Brain; Image size 240x240
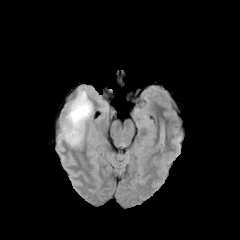
FLAIR magnetic resonance.
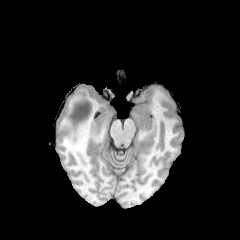
Same slice, T1-weighted magnetic resonance.
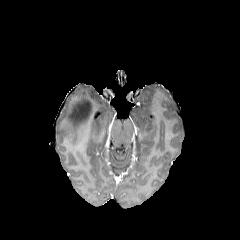
Same slice, post-contrast T1-weighted MR image.
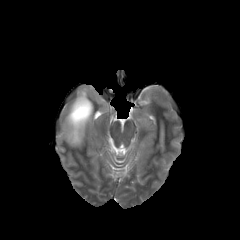
T2-weighted MR.
The non-enhancing tumor core is bounded by 72:99:91:127. 2 edema regions are bounded by 59:101:94:148, 73:87:92:107.